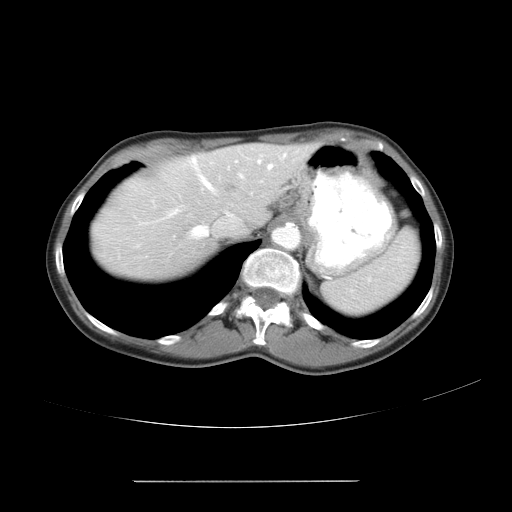
512x512 px | CT
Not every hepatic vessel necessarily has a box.
{
  "hepatic_vessel": [
    "bbox(226, 213, 232, 217)",
    "bbox(199, 175, 212, 189)",
    "bbox(238, 174, 242, 177)",
    "bbox(190, 156, 196, 167)",
    "bbox(267, 164, 271, 168)",
    "bbox(190, 225, 208, 237)",
    "bbox(257, 159, 260, 162)",
    "bbox(279, 153, 285, 158)",
    "bbox(165, 208, 178, 217)"
  ]
}